Abdomen | Field of view 500x500 mm | Computed tomography

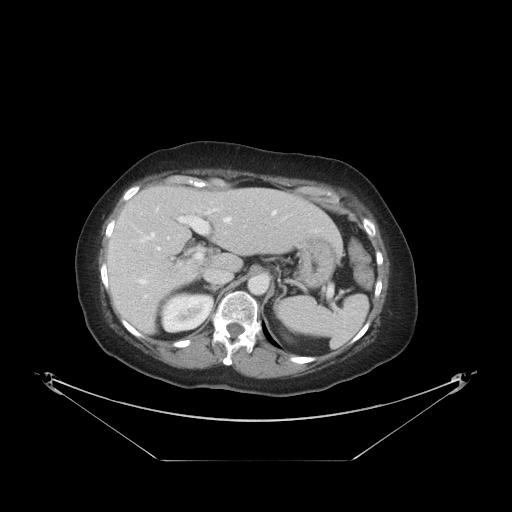
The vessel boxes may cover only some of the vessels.
hepatic vessel: (left=213, top=238, right=214, bottom=240), (left=140, top=280, right=145, bottom=283), (left=179, top=217, right=209, bottom=233), (left=229, top=261, right=230, bottom=262), (left=158, top=247, right=160, bottom=249), (left=191, top=246, right=204, bottom=260), (left=273, top=211, right=275, bottom=214), (left=210, top=270, right=230, bottom=282), (left=224, top=232, right=227, bottom=234), (left=152, top=233, right=154, bottom=236), (left=143, top=237, right=148, bottom=240), (left=208, top=209, right=216, bottom=212), (left=224, top=217, right=230, bottom=221)